240x240 px, Slice index 53, Field of view 240x240 mm
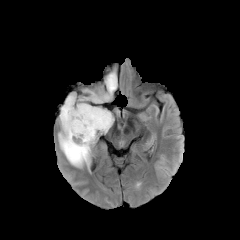
FLAIR MR.
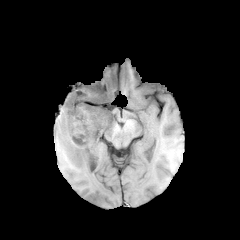
Same slice, T1-weighted MR image.
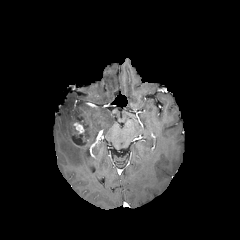
Same slice, post-contrast T1-weighted MR.
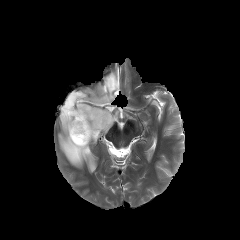
Same slice, T2-weighted MRI.
The edema is located at box(58, 73, 117, 167). The non-enhancing tumor core appears at box(71, 102, 103, 145). The enhancing tumor is bounded by box(73, 122, 84, 133).